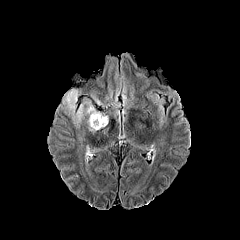
FLAIR magnetic resonance.
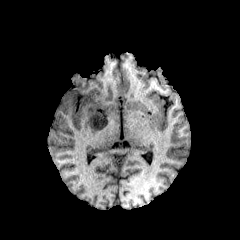
T1-weighted magnetic resonance.
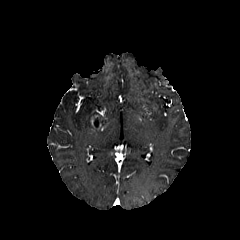
Post-contrast T1-weighted MR image.
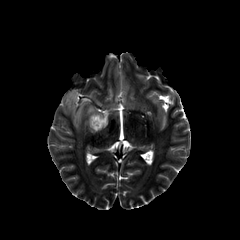
T2-weighted MR.
Head; Image size 240x240
edema: [59,90,99,132], [91,87,120,108] | non-enhancing tumor core: [91,115,107,131]